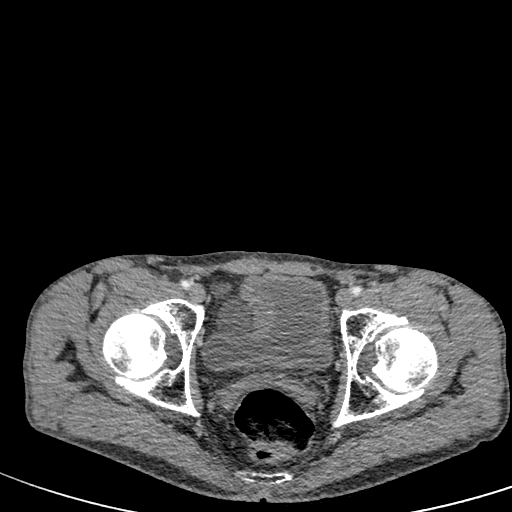

CT image, Lower abdomen
The urinary bladder is located at bbox(202, 273, 329, 375).